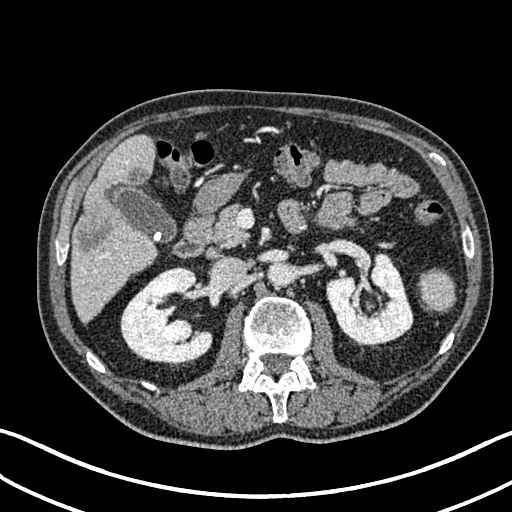 512x512 px | Abdomen | CT slice
Kidney — bbox=[121, 268, 219, 362]; bbox=[327, 246, 412, 343].
Liver — bbox=[71, 136, 156, 321].
Hepatic lesion — bbox=[77, 200, 116, 250]; bbox=[129, 168, 148, 182].